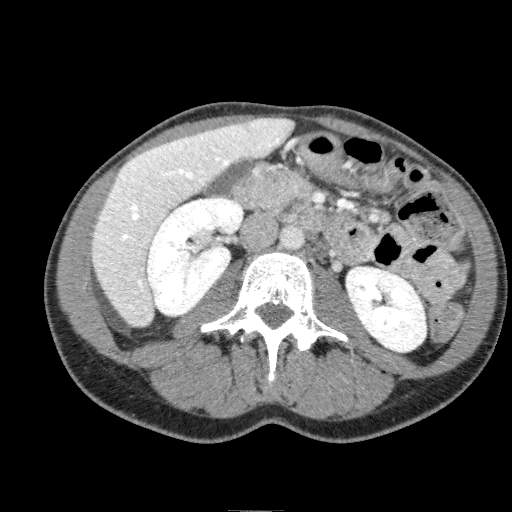
CT. Abdomen. Kidney at box(346, 267, 425, 351); box(147, 198, 242, 315).
Liver at box(91, 117, 294, 326).